CT image. Image size 512x512. 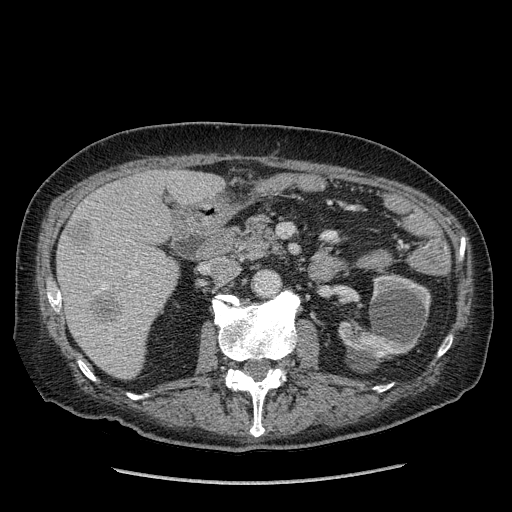 <segmentation>
  <liver>left=57, top=170, right=223, bottom=380</liver>
  <kidney>left=338, top=322, right=417, bottom=358; left=372, top=275, right=430, bottom=312</kidney>
  <hepatic_lesion>left=91, top=291, right=121, bottom=322; left=68, top=219, right=91, bottom=244</hepatic_lesion>
</segmentation>